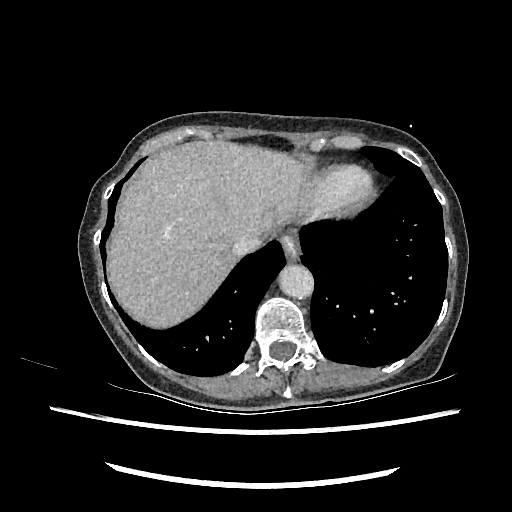

Image size 512x512; CT image
<segmentation>
  <liver>111 141 308 326</liver>
</segmentation>